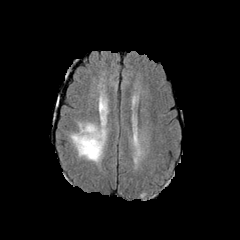
FLAIR magnetic resonance.
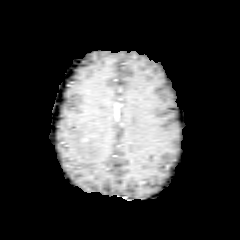
T1-weighted MR image.
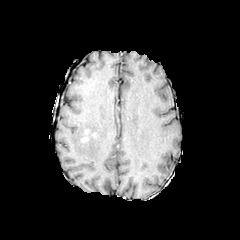
Post-contrast T1-weighted MRI of the same slice.
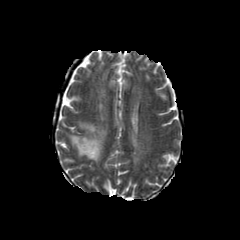
T2-weighted MR.
240x240
• edema: x1=70, y1=123, x2=105, y2=161
• enhancing tumor: x1=80, y1=136, x2=89, y2=144